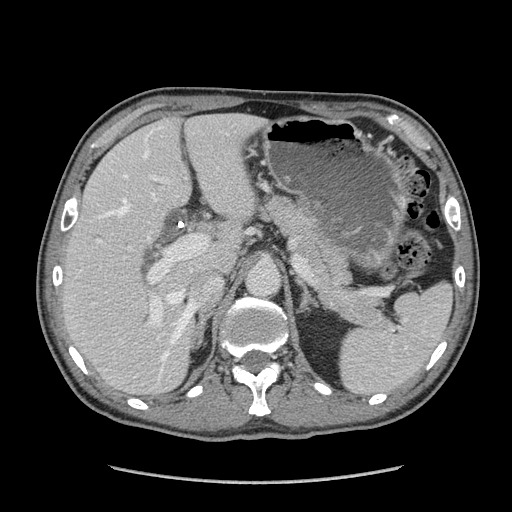
CT image

The pancreas is located at 256 192 388 330.